CT image. Slice 19/48. 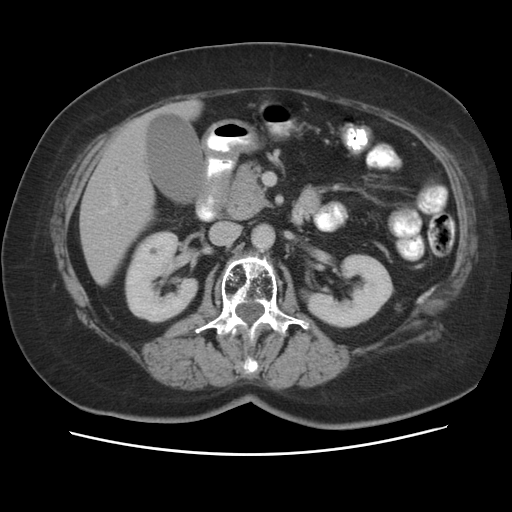 <segmentation>
  <pancreas>left=222, top=161, right=268, bottom=220</pancreas>
</segmentation>